Slice 388 of 685; Pelvis; Computed tomography 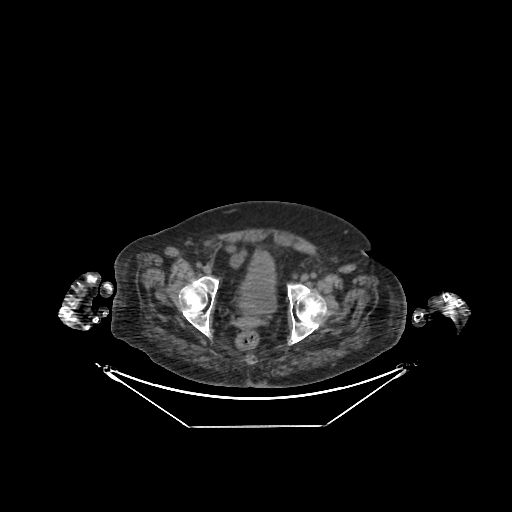 Urinary bladder: bbox(233, 252, 276, 317).